CT scan slice 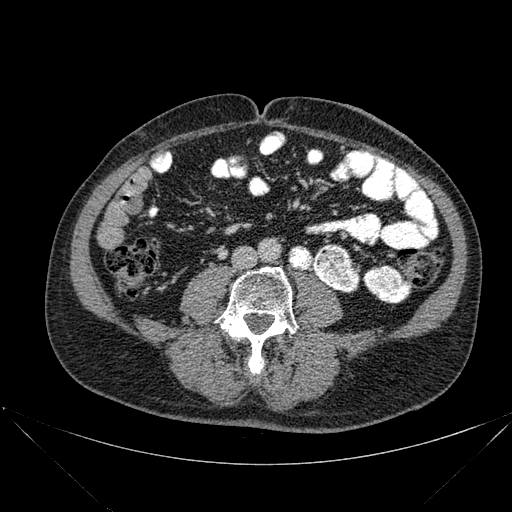 Bone — 216,267,297,376.